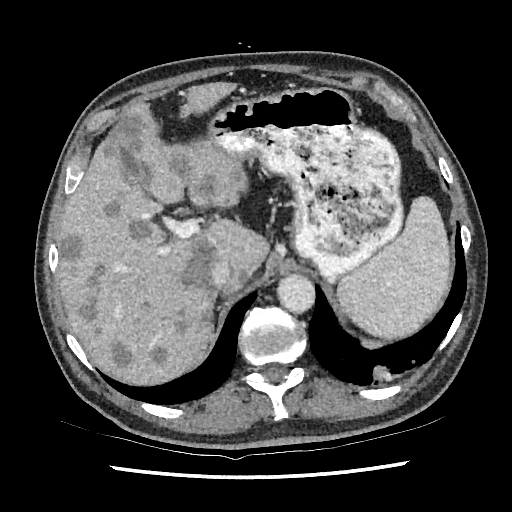 CT slice.

Annotated regions:
* liver: 183,83,233,119; 59,103,267,384
* focal liver lesion: 79,264,109,320; 152,346,167,362; 104,198,120,217; 175,304,211,331; 238,271,246,282; 61,236,82,263; 112,340,131,366; 170,152,191,176; 126,220,150,241; 177,239,218,297; 107,113,141,154; 195,174,221,197